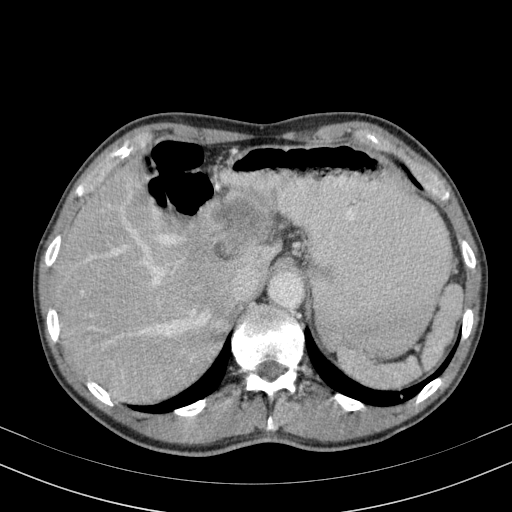
CT scan slice
The focal liver lesion lies within region(218, 201, 258, 228). The liver is bounded by region(54, 160, 281, 404).